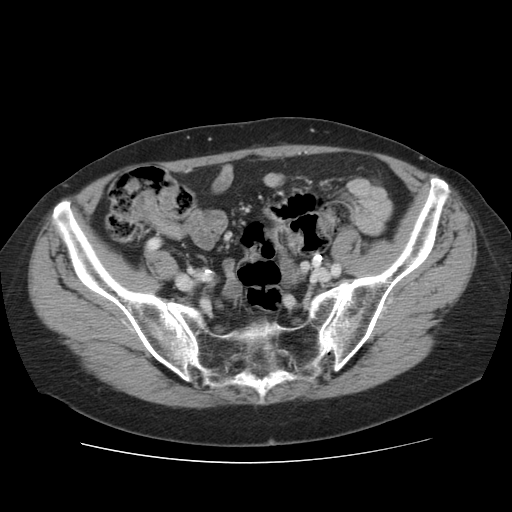
512x512 px. Computed tomography. Segmented structures:
- bone: bbox=[283, 295, 292, 304]; bbox=[51, 178, 450, 403]